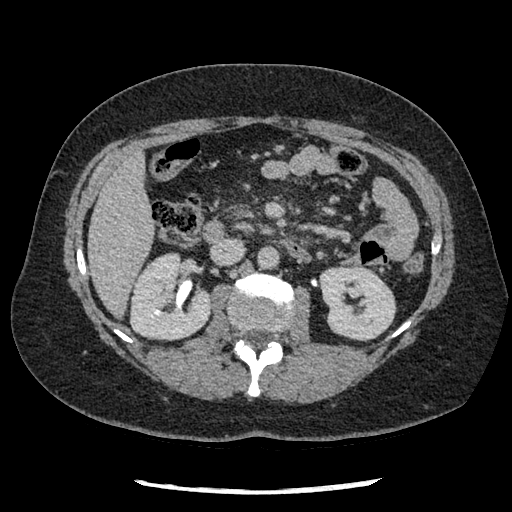
Image size 512x512; Computed tomography
The pancreas lies within x1=230, y1=204, x2=250, y2=217.